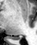

MRI. Posterior hippocampus at left=11, top=37, right=21, bottom=39.